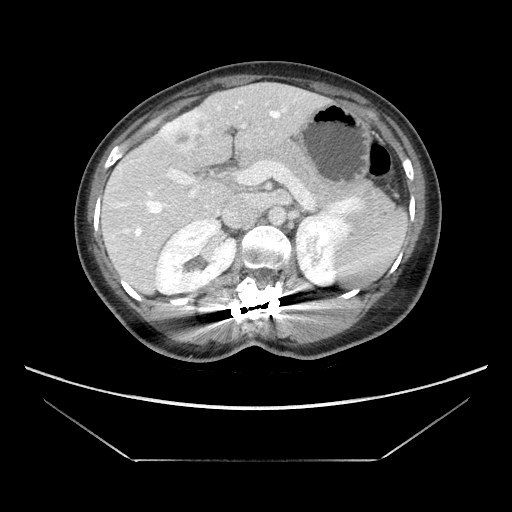 CT slice
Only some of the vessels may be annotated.
Liver tumor at region(161, 111, 210, 147).
Hepatic vessel at region(147, 201, 161, 212); region(237, 162, 288, 183); region(168, 169, 197, 198).